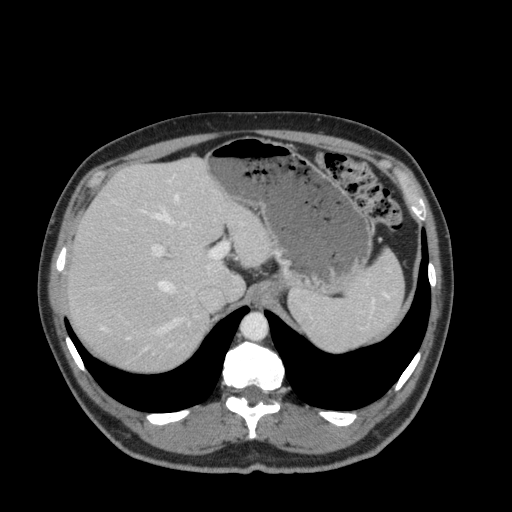 Liver, CT, 512x512 px

Liver: bounding box [67,158,272,370], [344,245,404,349].